Liver | Computed tomography 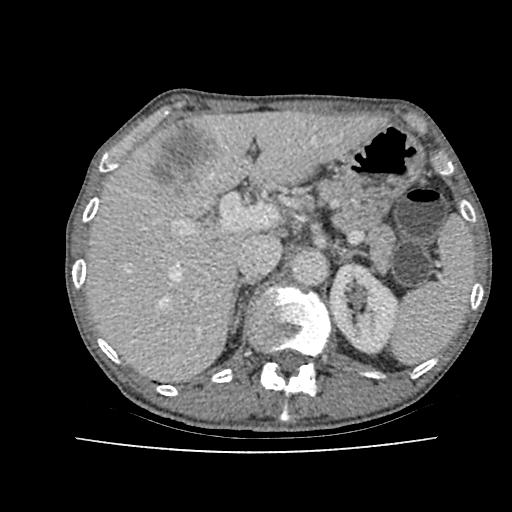 The liver is at x1=89 y1=112 x2=379 y2=380. The liver lesion is located at x1=153 y1=123 x2=217 y2=183. The kidney appears at x1=331 y1=267 x2=396 y2=351.